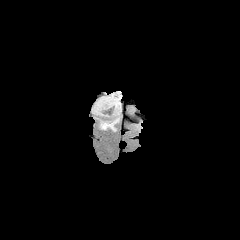
FLAIR MR.
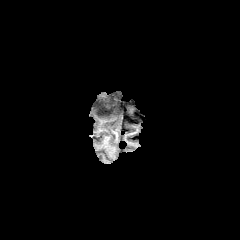
Same slice, T1-weighted MRI.
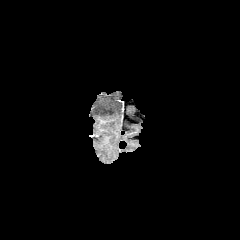
Post-contrast T1-weighted MRI.
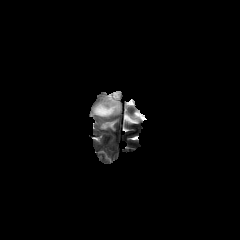
Same slice, T2-weighted MR.
Brain.
<segmentation>
  <non-enhancing_tumor_core>x1=99 y1=106 x2=118 y2=117, x1=101 y1=120 x2=115 y2=129</non-enhancing_tumor_core>
  <edema>x1=92 y1=94 x2=121 y2=123</edema>
</segmentation>